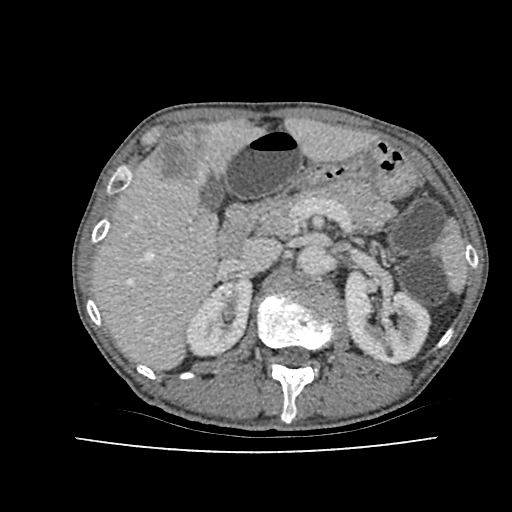 Image size 512x512, Computed tomography
Kidney — x1=346, y1=273, x2=428, y2=362; x1=187, y1=280, x2=251, y2=354.
Liver lesion — x1=156, y1=126, x2=209, y2=182.
Liver — x1=287, y1=120, x2=369, y2=158; x1=95, y1=121, x2=258, y2=366.